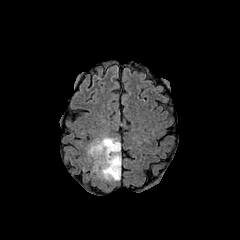
FLAIR MR.
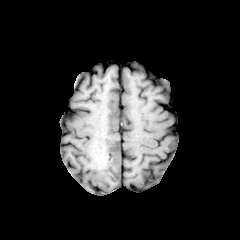
T1-weighted MR image of the same slice.
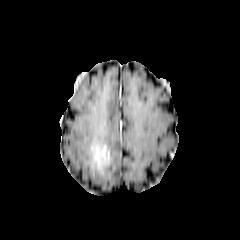
Post-contrast T1-weighted MR image of the same slice.
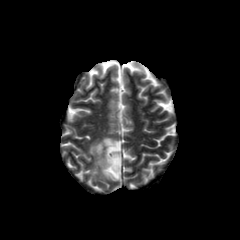
T2-weighted MRI.
{"enhancing_tumor": ["l=92, t=145, r=109, b=167"], "non-enhancing_tumor_core": ["l=92, t=144, r=117, b=163"], "edema": ["l=86, t=134, r=121, b=181"]}